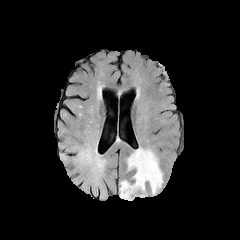
FLAIR MRI.
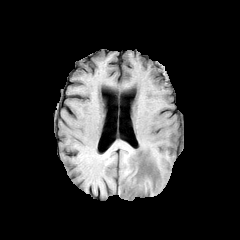
Same slice, T1-weighted MR.
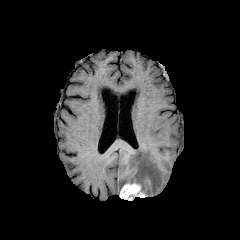
Post-contrast T1-weighted magnetic resonance.
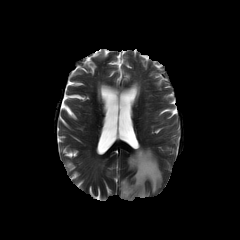
T2-weighted magnetic resonance of the same slice.
{
  "enhancing_tumor": [
    "x1=120, y1=182, x2=146, y2=200"
  ],
  "edema": [
    "x1=127, y1=147, x2=162, y2=194"
  ]
}